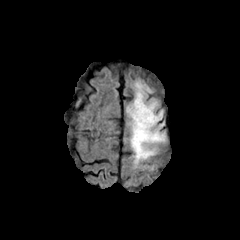
FLAIR MRI.
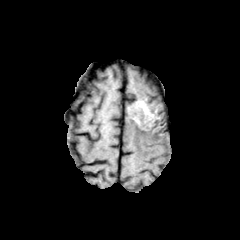
T1-weighted MRI of the same slice.
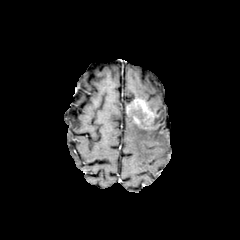
Same slice, post-contrast T1-weighted MRI.
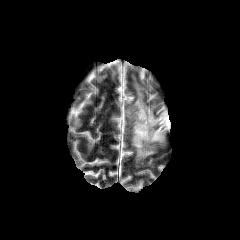
Same slice, T2-weighted MR.
Non-enhancing tumor core = (127, 105, 158, 129), (156, 116, 163, 133).
Enhancing tumor = (127, 98, 153, 117).
Edema = (128, 81, 165, 164).